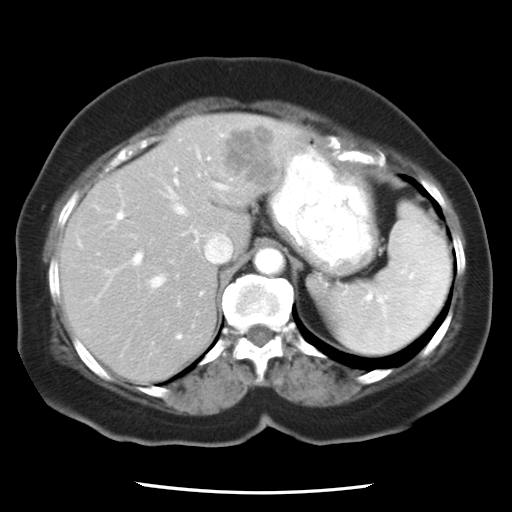
Abdomen; CT scan slice; 512x512 px
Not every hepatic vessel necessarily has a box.
8 hepatic vessel regions are located at rect(117, 213, 122, 218); rect(133, 254, 141, 263); rect(216, 184, 224, 188); rect(196, 235, 196, 238); rect(151, 277, 161, 286); rect(200, 232, 231, 264); rect(176, 207, 182, 212); rect(174, 180, 177, 182). The liver tumor lies within rect(221, 123, 281, 189).